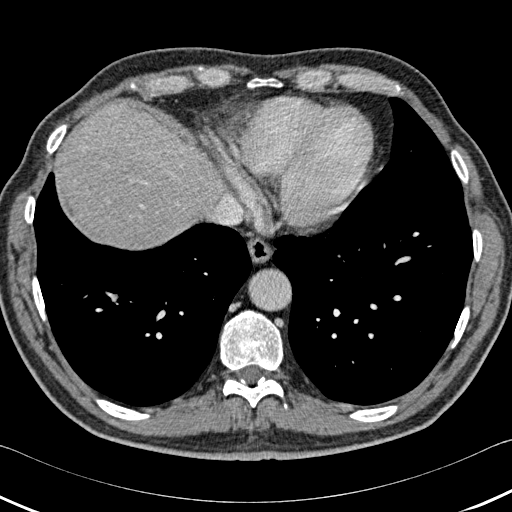

CT image

2 lung regions are bounded by [x1=269, y1=97, x2=473, y2=405], [x1=33, y1=172, x2=253, y2=407]. The liver is bounded by [x1=56, y1=107, x2=212, y2=248]. 11 bone regions are bounded by [x1=32, y1=277, x2=45, y2=320], [x1=451, y1=307, x2=469, y2=347], [x1=47, y1=125, x2=66, y2=153], [x1=220, y1=311, x2=282, y2=370], [x1=247, y1=78, x2=282, y2=87], [x1=223, y1=377, x2=283, y2=407], [x1=473, y1=230, x2=482, y2=261], [x1=350, y1=406, x2=397, y2=421], [x1=96, y1=400, x2=149, y2=420], [x1=451, y1=150, x2=468, y2=183], [x1=24, y1=196, x2=34, y2=223].